512x512; Liver; Image width 403 mm; Slice 110/178; CT image
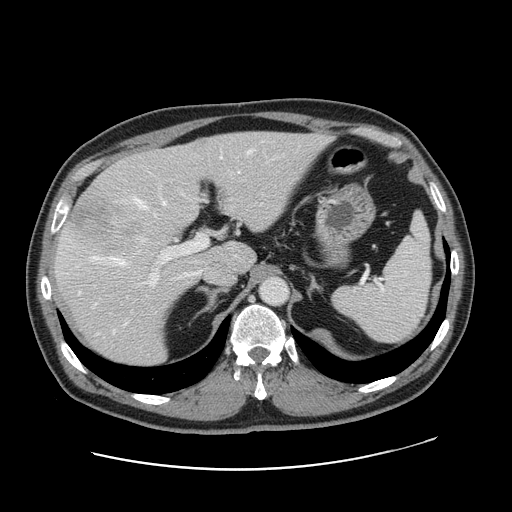 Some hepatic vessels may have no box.
14 hepatic vessel regions are bounded by region(181, 192, 183, 194); region(159, 229, 223, 262); region(247, 149, 252, 153); region(134, 198, 146, 207); region(139, 237, 145, 240); region(90, 256, 98, 260); region(145, 272, 157, 283); region(224, 207, 231, 214); region(220, 154, 222, 157); region(154, 214, 155, 215); region(102, 256, 125, 266); region(272, 156, 277, 158); region(161, 199, 165, 204); region(196, 196, 205, 200). The liver tumor is bounded by region(67, 204, 132, 257).